Slice 72 of 88, CT image

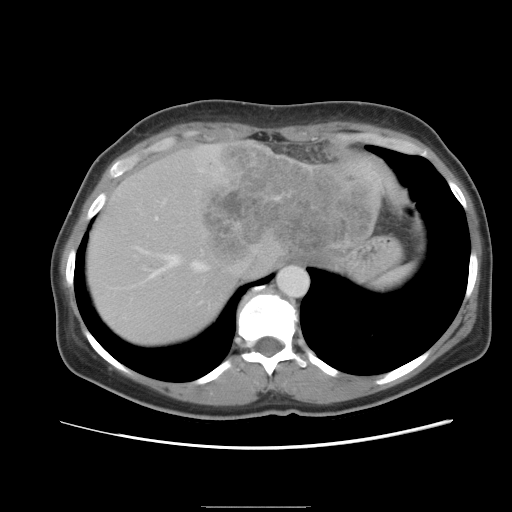 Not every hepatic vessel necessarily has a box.
Hepatic vessel: (left=260, top=254, right=261, bottom=255), (left=191, top=261, right=205, bottom=270), (left=232, top=261, right=248, bottom=273), (left=152, top=255, right=177, bottom=275), (left=139, top=248, right=147, bottom=252).
Liver tumor: (left=197, top=143, right=378, bottom=271).